Slice 66 of 155.
FLAIR MR.
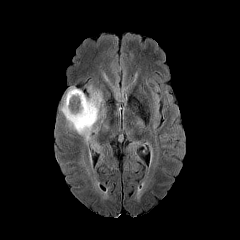
T1-weighted MRI.
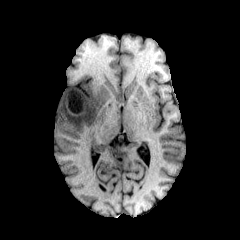
Post-contrast T1-weighted magnetic resonance.
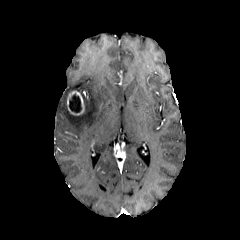
T2-weighted MR.
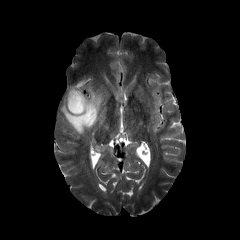
The non-enhancing tumor core is at region(69, 95, 81, 112). 3 edema regions are located at region(58, 85, 105, 145); region(93, 143, 100, 153); region(88, 149, 93, 169). The enhancing tumor lies within region(66, 90, 86, 115).